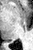

33x50 px; Magnetic resonance
The posterior hippocampus is at [8, 40, 14, 41].